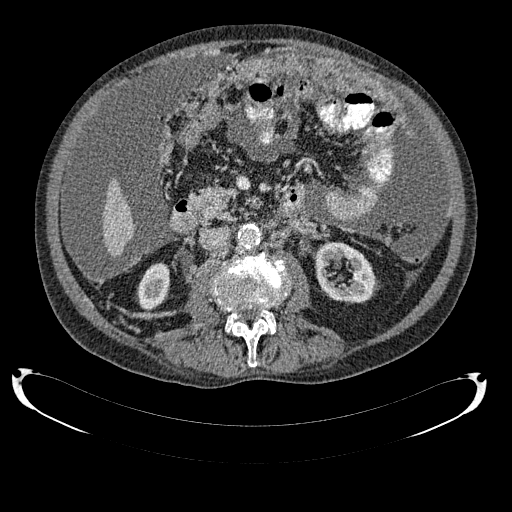
Abdomen. Computed tomography. • kidney: [x1=138, y1=263, x2=169, y2=309], [x1=315, y1=243, x2=374, y2=302]
• liver: [x1=104, y1=177, x2=133, y2=256]